512x512 px | Computed tomography | Slice 38/86 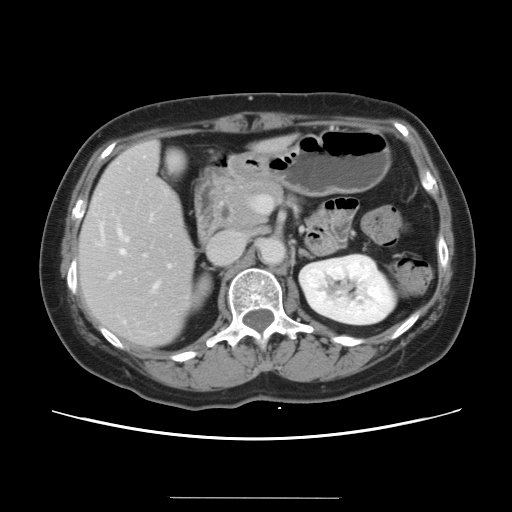
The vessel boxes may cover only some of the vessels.
hepatic_vessel:
  - <box>150,214,152,222</box>
  - <box>168,265,170,267</box>
  - <box>143,254,146,256</box>
  - <box>153,283,158,291</box>
  - <box>120,250,125,254</box>
  - <box>97,222,103,246</box>
  - <box>117,230,127,242</box>
  - <box>110,271,120,277</box>
  - <box>126,192,128,193</box>
  - <box>92,212,94,213</box>
  - <box>123,321,125,323</box>